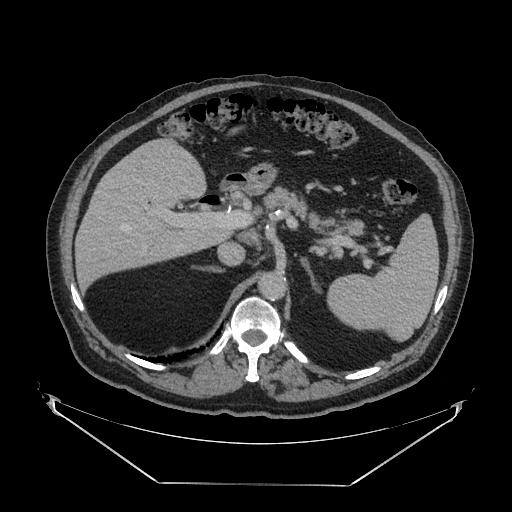

Computed tomography
Findings:
* pancreas: (264, 188, 363, 236)